FLAIR MR image.
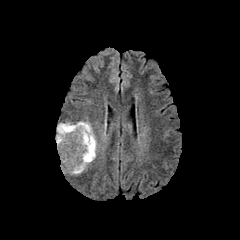
T1-weighted MR.
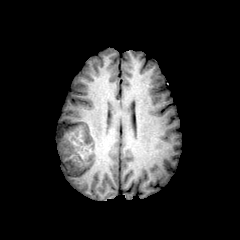
Post-contrast T1-weighted MRI.
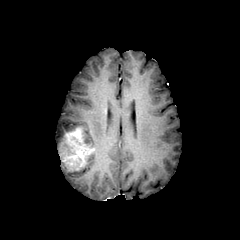
T2-weighted MR image.
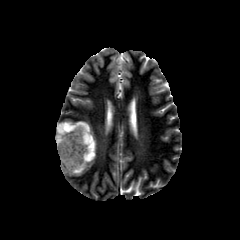
240x240
Edema: [56,139,65,149], [64,120,98,175].
Non-enhancing tumor core: [57,123,73,144], [72,125,93,147].
Enhancing tumor: [60,128,93,171].